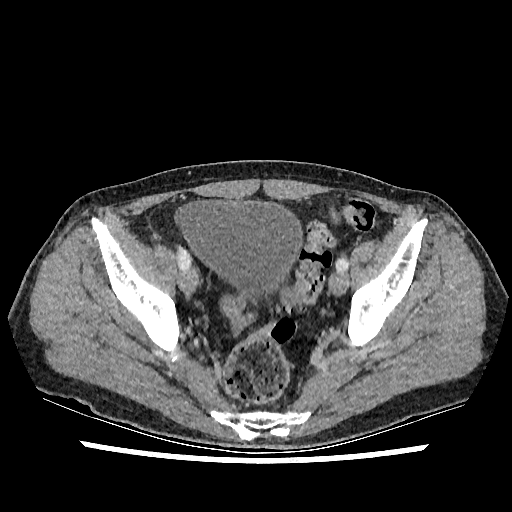

CT.
urinary_bladder:
  - bbox=[180, 199, 303, 307]